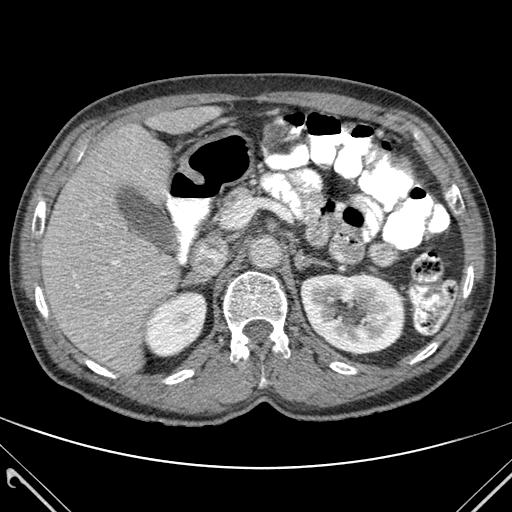 Image size 512x512 | Liver | CT image
Annotated regions:
- kidney: [x1=302, y1=275, x2=403, y2=352], [x1=146, y1=294, x2=205, y2=354]
- bone: [x1=330, y1=362, x2=355, y2=373], [x1=165, y1=370, x2=193, y2=383], [x1=224, y1=272, x2=289, y2=359], [x1=411, y1=343, x2=436, y2=363], [x1=464, y1=266, x2=473, y2=297], [x1=32, y1=196, x2=46, y2=237], [x1=448, y1=185, x2=462, y2=205], [x1=35, y1=287, x2=47, y2=316], [x1=86, y1=360, x2=114, y2=377]
- liver: [x1=150, y1=106, x2=218, y2=134], [x1=40, y1=125, x2=177, y2=371]